FLAIR MR.
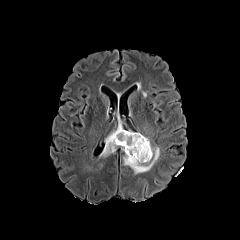
T1-weighted MR.
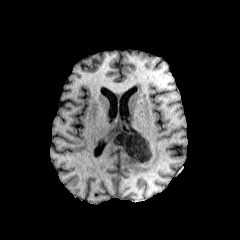
Post-contrast T1-weighted MR.
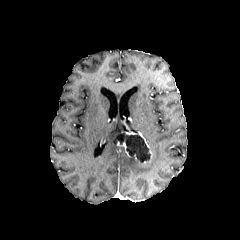
T2-weighted magnetic resonance.
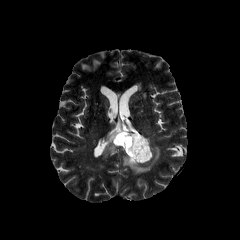
Brain. 240x240.
2 edema regions appear at (101,132,118,157), (122,136,160,174). The non-enhancing tumor core is at (114,131,151,162). The enhancing tumor lies within (126,130,149,148).